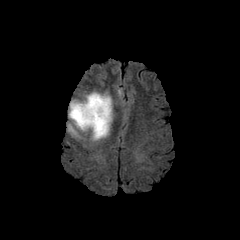
FLAIR magnetic resonance.
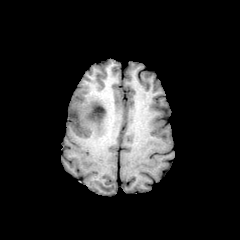
T1-weighted MRI.
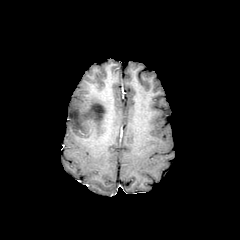
Post-contrast T1-weighted magnetic resonance of the same slice.
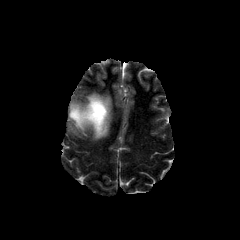
T2-weighted magnetic resonance of the same slice.
Image size 240x240
Non-enhancing tumor core: bounding box (x1=85, y1=100, x2=111, y2=139), (x1=93, y1=93, x2=110, y2=102).
Edema: bounding box (x1=68, y1=93, x2=112, y2=140).